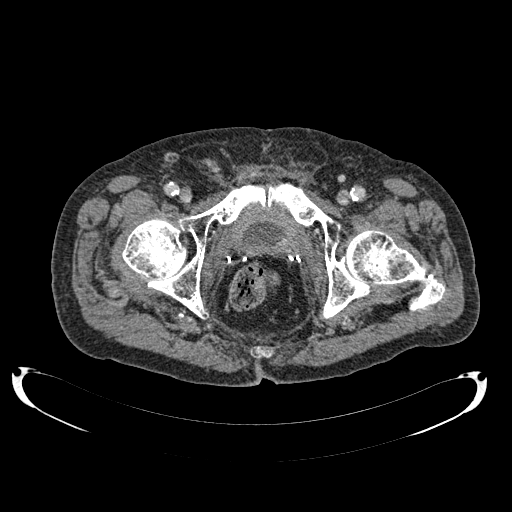 CT scan slice | 512x512 px
Urinary bladder = 244:221:283:245.